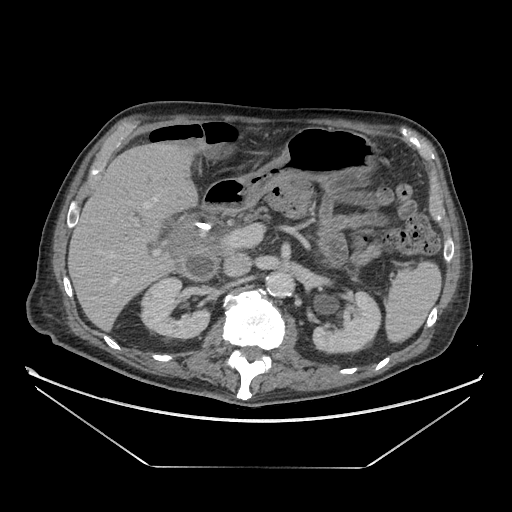

CT slice

<segmentation>
  <pancreas>x1=244 y1=208 x2=270 y2=222</pancreas>
</segmentation>